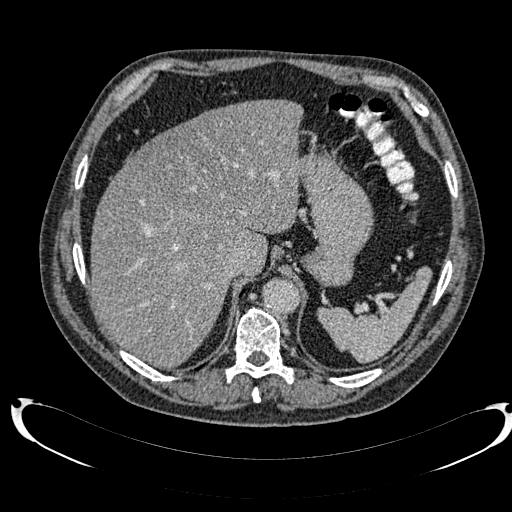

CT scan slice. <segmentation>
  <liver>(left=92, top=99, right=301, bottom=366)</liver>
  <hepatic_lesion>(left=134, top=103, right=268, bottom=213)</hepatic_lesion>
</segmentation>